512x512; CT image 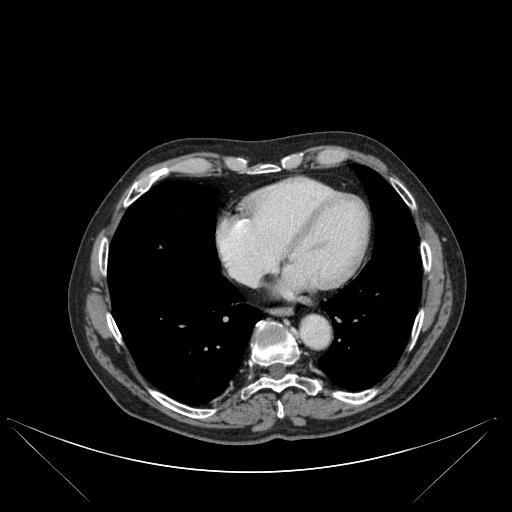 Lung at (107, 181, 262, 404), (318, 164, 421, 390).
Bone at (124, 171, 160, 206), (250, 321, 298, 365), (278, 402, 283, 417), (255, 166, 278, 173), (333, 390, 375, 404), (400, 186, 414, 207), (106, 315, 120, 341), (421, 242, 431, 270), (412, 311, 423, 340), (150, 391, 214, 418), (242, 373, 321, 399), (98, 238, 107, 272).